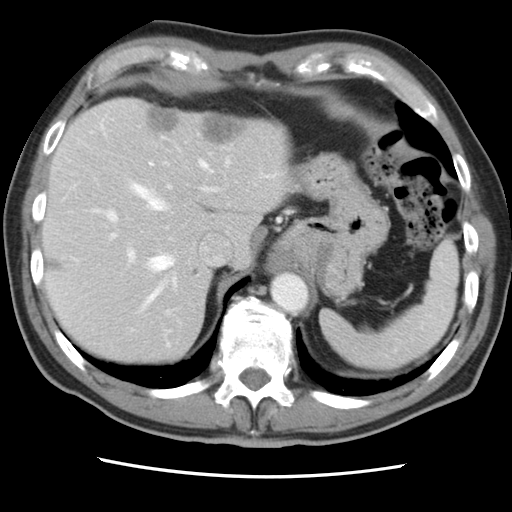
CT | 512x512 px
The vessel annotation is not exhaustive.
The top 15 hepatic vessel regions (of 18) are bounded by box=[111, 234, 115, 237]; box=[200, 160, 206, 167]; box=[167, 342, 169, 345]; box=[203, 187, 213, 190]; box=[146, 286, 160, 302]; box=[209, 169, 212, 171]; box=[133, 184, 165, 209]; box=[129, 250, 134, 260]; box=[226, 158, 229, 163]; box=[150, 256, 173, 270]; box=[266, 175, 271, 177]; box=[168, 185, 170, 187]; box=[173, 277, 175, 285]; box=[93, 209, 116, 220]; box=[150, 162, 152, 164]. 3 liver tumor regions appear at box=[148, 112, 178, 131]; box=[191, 269, 199, 276]; box=[203, 121, 243, 142].